CT slice | Slice index 102 | Abdomen
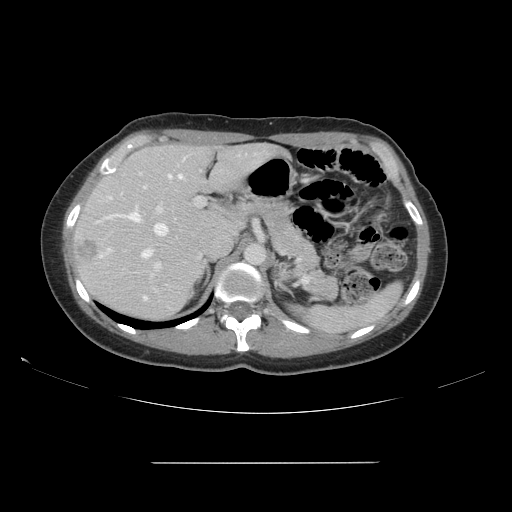

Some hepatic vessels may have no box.
• liver tumor: box(77, 241, 97, 260)
• hepatic vessel: box(154, 263, 161, 270); box(106, 195, 111, 200); box(139, 173, 141, 174); box(99, 248, 111, 257); box(168, 175, 171, 177); box(156, 202, 162, 212); box(144, 186, 146, 187); box(178, 174, 184, 179); box(95, 221, 98, 223); box(143, 295, 147, 300); box(104, 207, 141, 221); box(184, 156, 186, 159); box(154, 223, 167, 235); box(142, 250, 151, 257); box(195, 197, 203, 206)